CT slice, 512x512 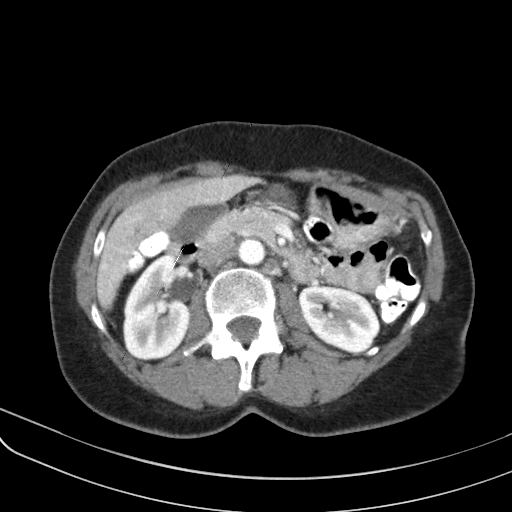
Pancreas at 198,206,290,270.